CT image. Slice index 96.
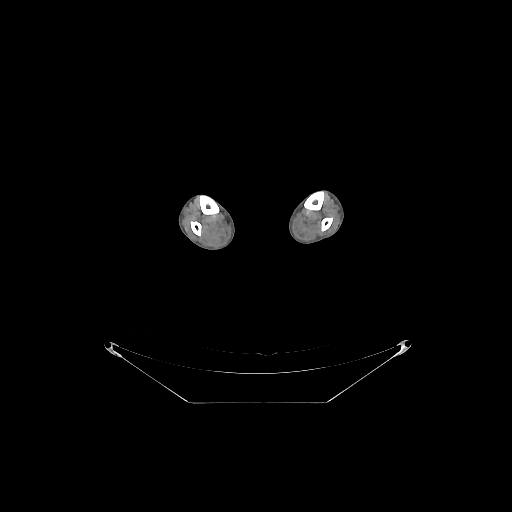
<segmentation>
  <bone>(left=199, top=195, right=218, bottom=215), (left=321, top=217, right=332, bottom=231), (left=190, top=221, right=201, bottom=235), (left=304, top=191, right=324, bottom=210)</bone>
</segmentation>